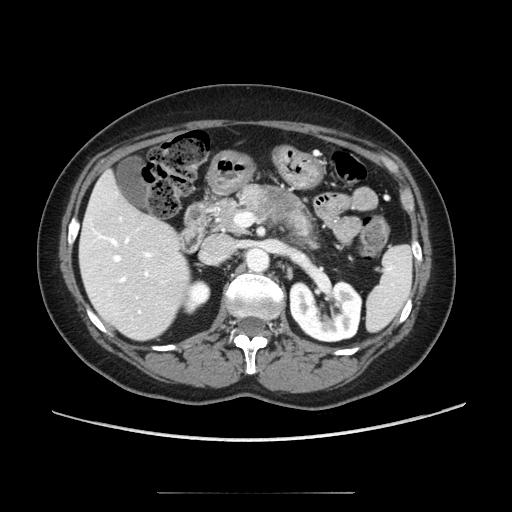
Abdomen; 512x512; Computed tomography

The pancreatic tumor is located at box=[257, 187, 297, 218]. The pancreas is bounded by box=[218, 185, 317, 247].